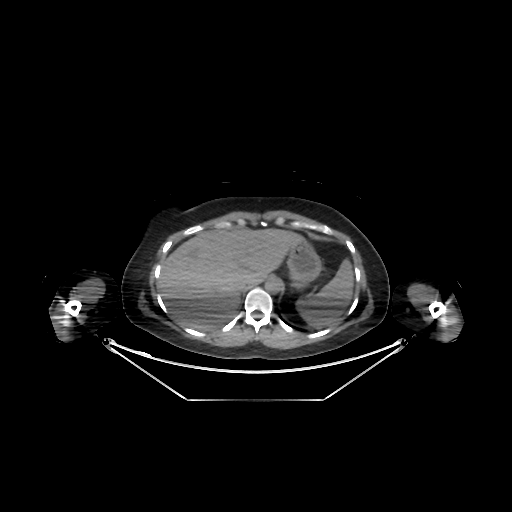

CT image; Image size 512x512
Annotated regions:
- liver: 156, 223, 303, 333